CT image 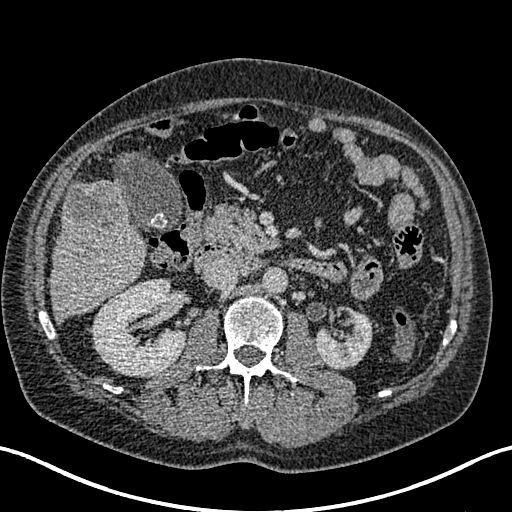

Kidney — 316 311 371 367, 93 279 184 375.
Hepatic lesion — 78 238 96 259, 64 184 118 229.
Liver — 50 180 146 324.